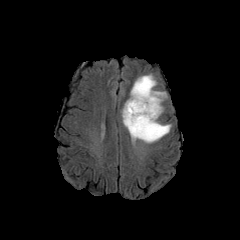
FLAIR magnetic resonance.
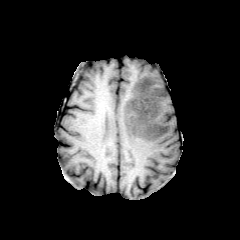
T1-weighted MRI of the same slice.
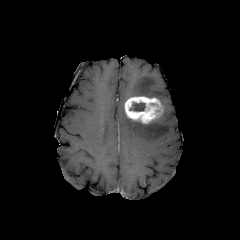
Same slice, post-contrast T1-weighted magnetic resonance.
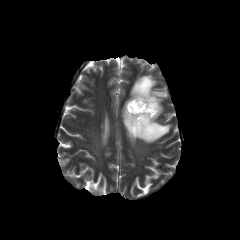
T2-weighted magnetic resonance.
Head; 240x240
Enhancing tumor at bbox(124, 96, 163, 124).
Non-enhancing tumor core at bbox(129, 103, 145, 111).
Edema at bbox(130, 74, 166, 101); bbox(122, 108, 171, 143).